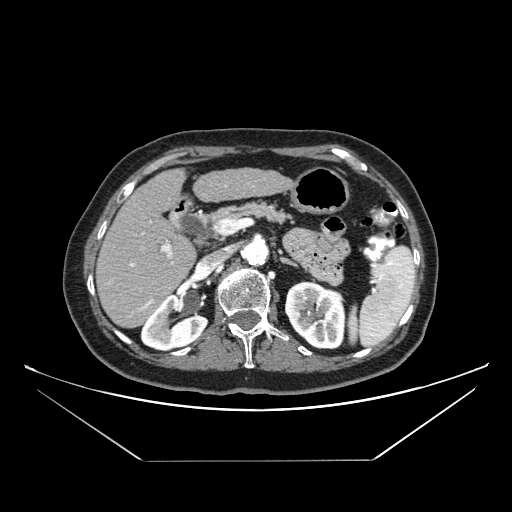

CT image
Annotated regions:
- pancreas: <bbox>179, 202, 291, 243</bbox>